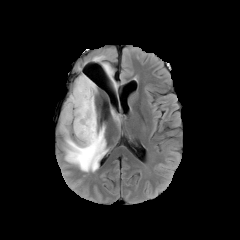
FLAIR magnetic resonance.
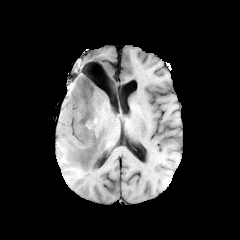
T1-weighted MR.
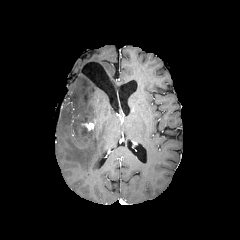
Post-contrast T1-weighted magnetic resonance.
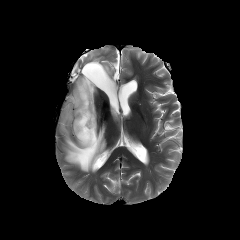
T2-weighted MRI.
Enhancing tumor = x1=83, y1=122, x2=93, y2=130.
Edema = x1=60, y1=74, x2=108, y2=172; x1=94, y1=56, x2=117, y2=87.